CT slice. Slice 67 of 93. Abdomen.

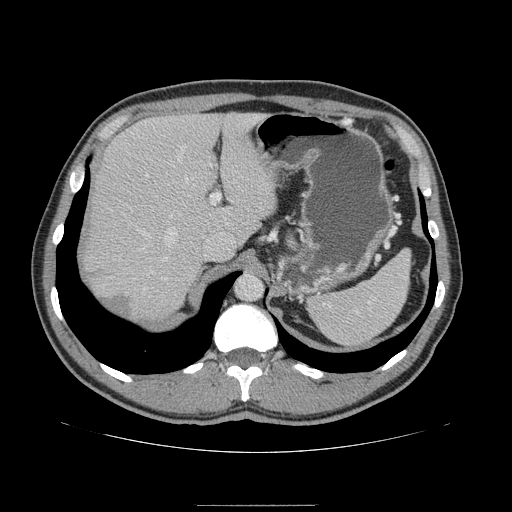 Pancreas — box=[282, 229, 298, 250].